CT | Abdomen

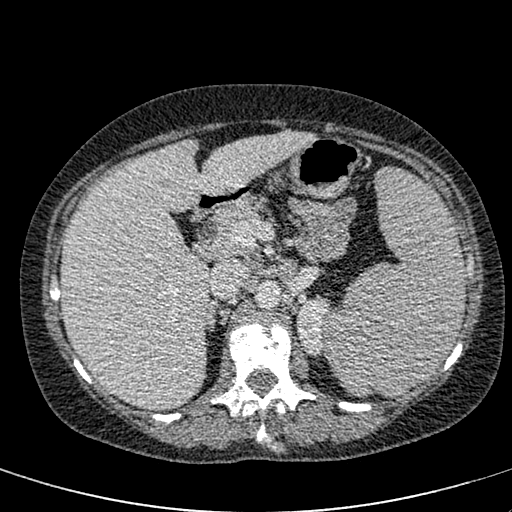 kidney:
  - {"x1": 297, "y1": 299, "x2": 328, "y2": 354}
liver:
  - {"x1": 61, "y1": 132, "x2": 316, "y2": 409}